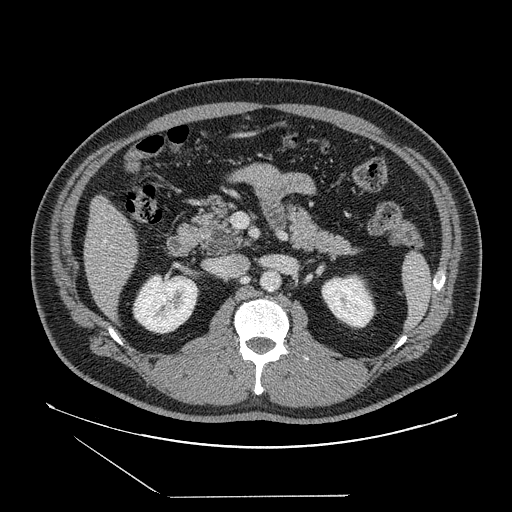

Computed tomography

2 pancreas regions are located at box(189, 201, 243, 256); box(277, 203, 361, 259). The pancreatic tumor is bounded by box(207, 227, 238, 255).